Brain. Slice index 58.
FLAIR MR.
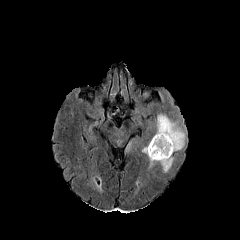
T1-weighted MRI.
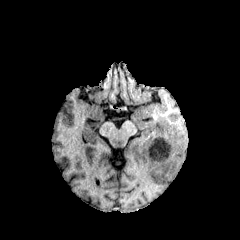
Post-contrast T1-weighted MRI.
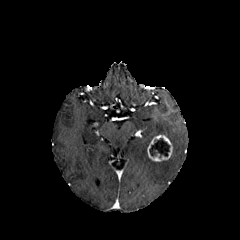
T2-weighted MR image.
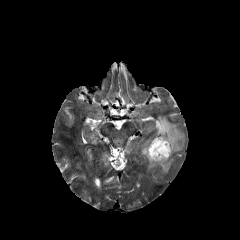
{"non-enhancing_tumor_core": ["x1=149, y1=138, x2=170, y2=157"], "edema": ["x1=160, y1=155, x2=175, y2=172", "x1=154, y1=113, x2=185, y2=153"], "enhancing_tumor": ["x1=147, y1=134, x2=173, y2=161"]}